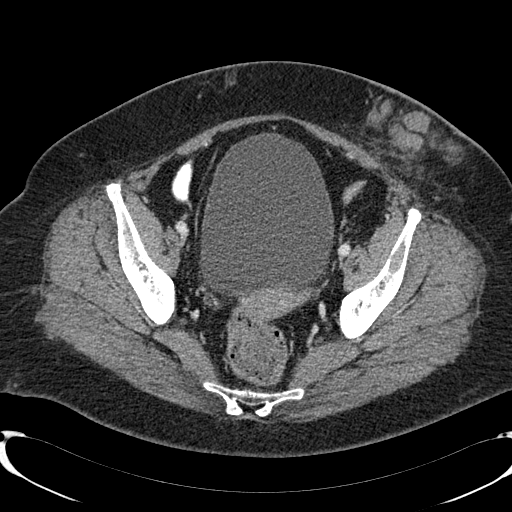 CT
Urinary bladder: bounding box rect(200, 133, 333, 296).